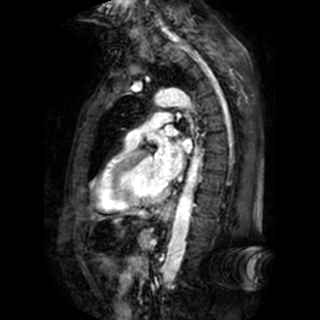
Cardiac | MR | Image size 320x320
The left atrium is located at 155,136,191,180.